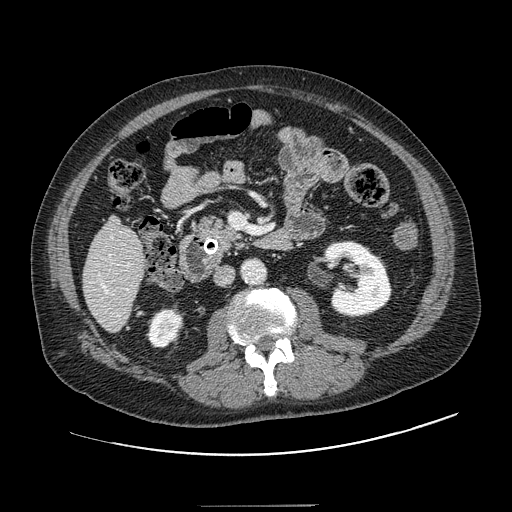 Abdomen, CT scan slice
pancreas: 194:215:242:254